CT. 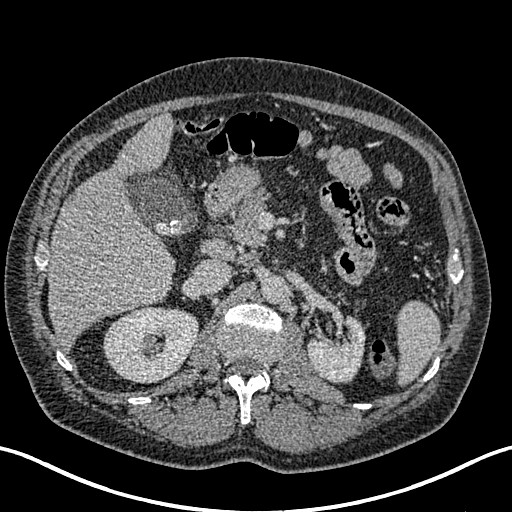

liver: <box>49,113,174,349</box> | kidney: <box>105,308,197,382</box>, <box>308,318,364,381</box>